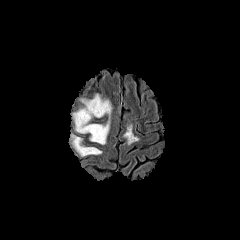
FLAIR MRI.
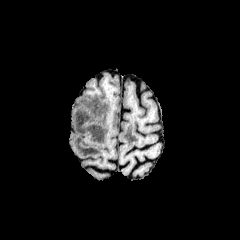
T1-weighted MRI.
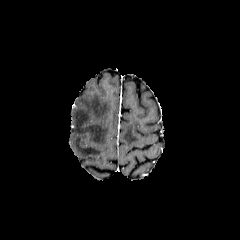
Post-contrast T1-weighted magnetic resonance.
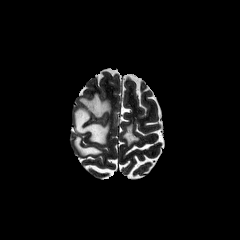
T2-weighted magnetic resonance of the same slice.
{
  "edema": [
    "x1=72 y1=93 x2=112 y2=144",
    "x1=70 y1=133 x2=102 y2=156"
  ]
}